Magnetic resonance; Image width 39 mm

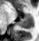 Annotated regions:
- posterior hippocampus: 17,19,32,28
- anterior hippocampus: 23,14,32,18